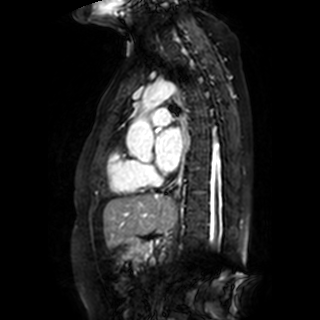 MRI slice | 320x320 px
Left atrium at x1=155, y1=127, x2=182, y2=171.